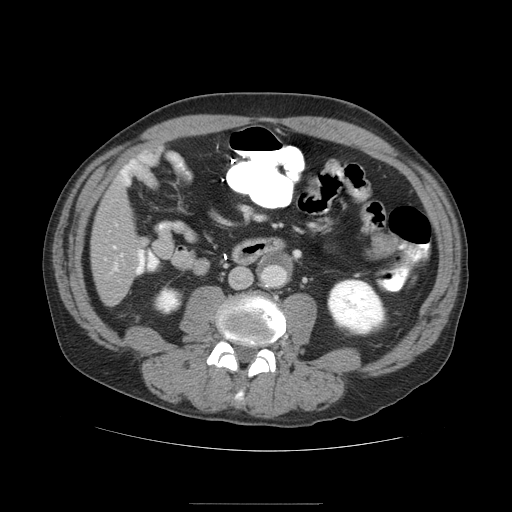 CT image

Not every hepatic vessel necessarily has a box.
hepatic_vessel:
  - x1=112 y1=264 x2=117 y2=271
  - x1=120 y1=254 x2=122 y2=255
  - x1=113 y1=246 x2=115 y2=248